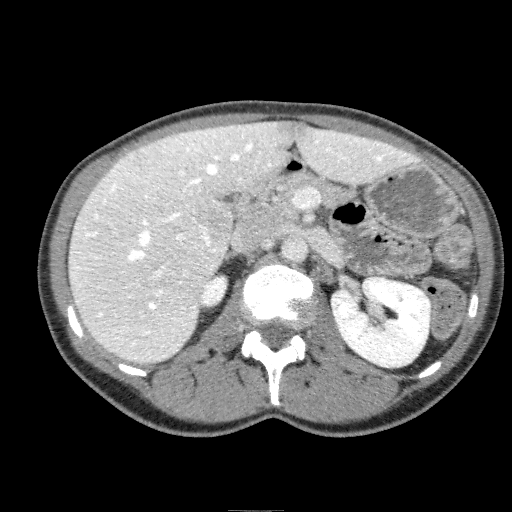 CT scan slice
2 liver lesion regions are located at (191,201,232,237), (270,121,314,150). 2 kidney regions are located at (332,277,430,366), (201,277,225,305). 2 liver regions appear at (69,120,288,362), (289,125,418,183).